FLAIR MR.
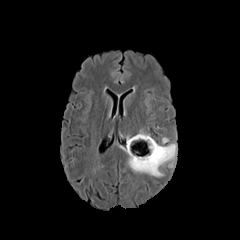
T1-weighted MR image.
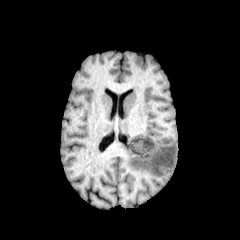
Post-contrast T1-weighted MR.
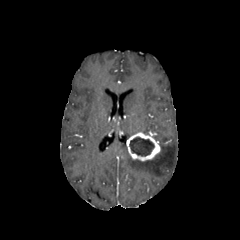
T2-weighted magnetic resonance.
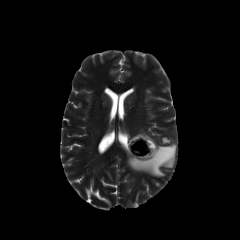
Head
Enhancing tumor at x1=127 y1=131 x2=160 y2=160.
Non-enhancing tumor core at x1=129 y1=136 x2=154 y2=156.
Edema at x1=127 y1=143 x2=177 y2=175.